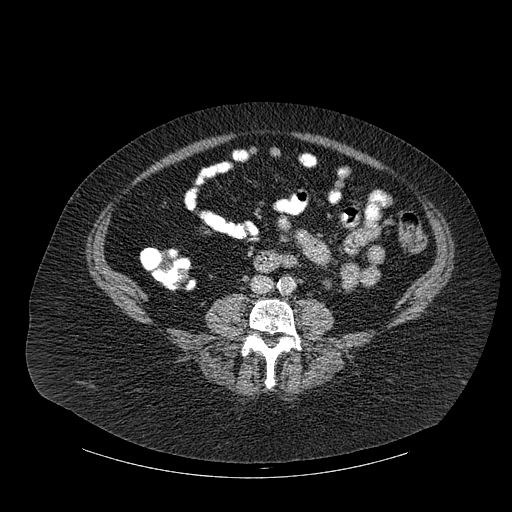
Computed tomography

The bone is at 242 300 300 388.